FLAIR MRI.
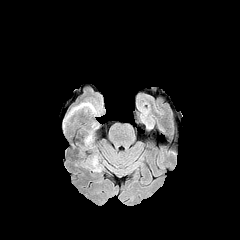
T1-weighted MR image.
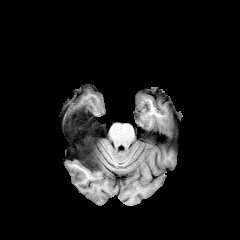
Post-contrast T1-weighted MR image.
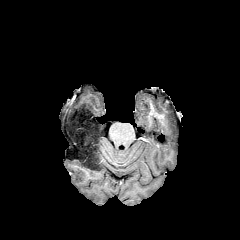
T2-weighted MR.
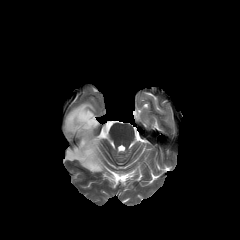
Brain
<segmentation>
  <non-enhancing_tumor_core>bbox(68, 106, 95, 129); bbox(71, 132, 100, 169)</non-enhancing_tumor_core>
  <edema>bbox(90, 163, 103, 172); bbox(69, 102, 97, 113); bbox(65, 114, 96, 139)</edema>
</segmentation>